Brain.
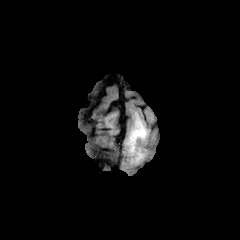
FLAIR MR.
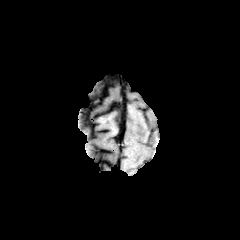
T1-weighted MR.
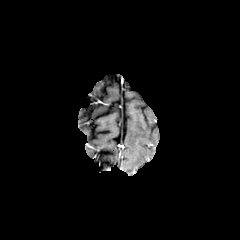
Post-contrast T1-weighted MR of the same slice.
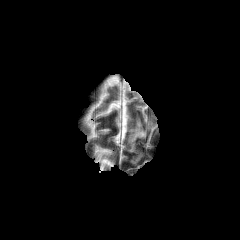
T2-weighted MRI.
Edema: bounding box [127, 113, 149, 162].